CT slice; Slice index 30; Abdomen
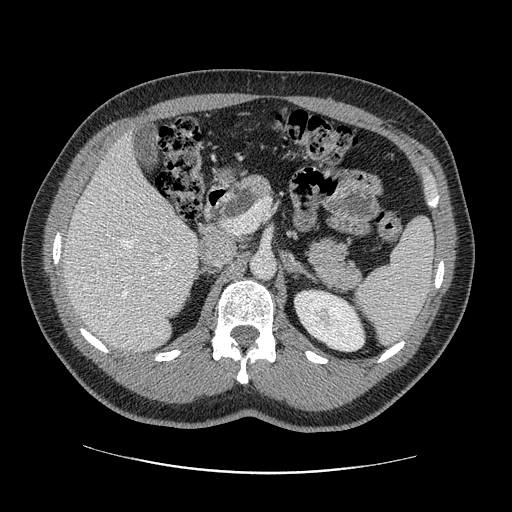
pancreas:
  - bbox=[304, 235, 363, 292]
  - bbox=[216, 174, 276, 221]
pancreatic_tumor:
  - bbox=[224, 187, 256, 218]